240x240, Slice 75 of 155
FLAIR MR.
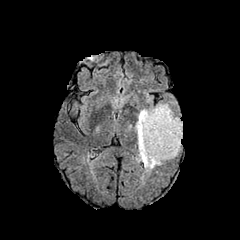
T1-weighted MR.
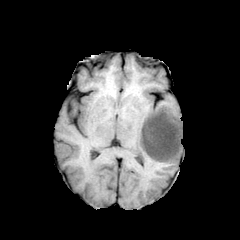
Post-contrast T1-weighted MR.
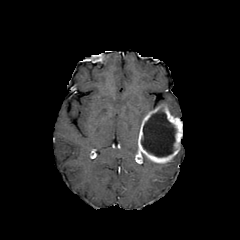
T2-weighted magnetic resonance.
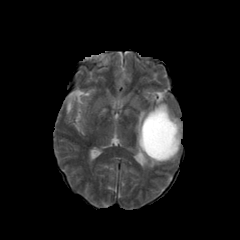
{"edema": ["134, 106, 156, 149", "143, 158, 163, 171"], "non-enhancing_tumor_core": ["142, 111, 175, 156"], "enhancing_tumor": ["137, 104, 182, 163"]}